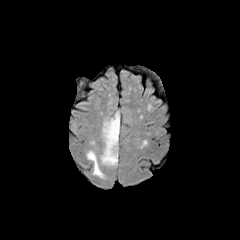
FLAIR MRI.
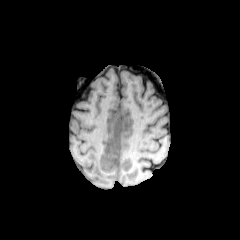
Same slice, T1-weighted MR.
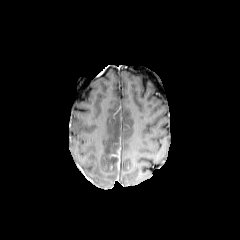
Post-contrast T1-weighted magnetic resonance.
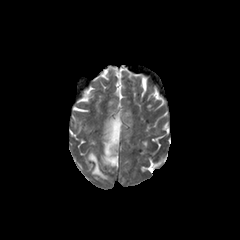
T2-weighted MR image.
{
  "enhancing_tumor": [
    "111 147 120 167"
  ],
  "edema": [
    "86 150 106 179",
    "100 112 119 166"
  ],
  "non-enhancing_tumor_core": [
    "110 156 118 167",
    "110 143 120 154"
  ]
}